Brain; Image size 240x240; Slice 118/155
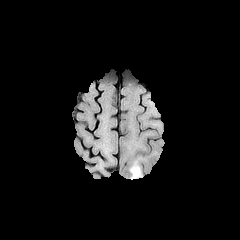
FLAIR MRI.
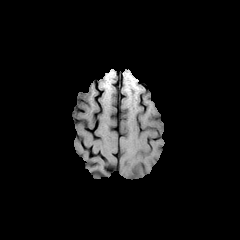
T1-weighted MRI of the same slice.
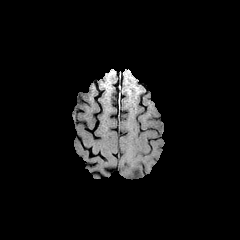
Post-contrast T1-weighted MR image.
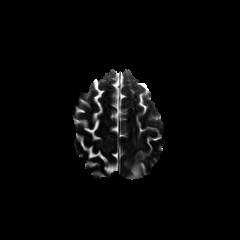
T2-weighted MRI of the same slice.
edema: (left=131, top=165, right=140, bottom=179)